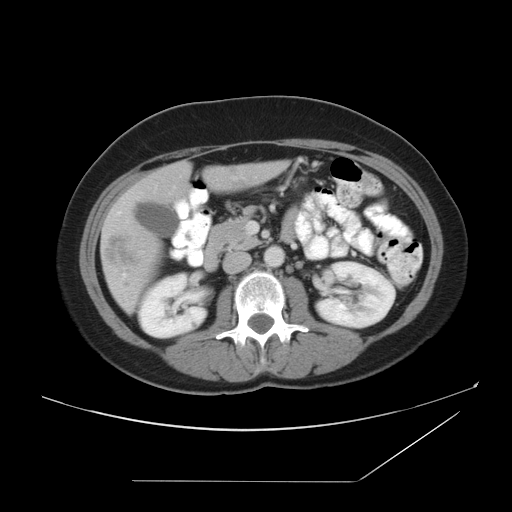

Liver | CT image

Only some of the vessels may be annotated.
<segmentation>
  <hepatic_vessel><box>118,211,120,213</box>, <box>122,273,125,277</box>, <box>234,178,236,179</box></hepatic_vessel>
  <liver_tumor><box>108,236,134,266</box></liver_tumor>
</segmentation>